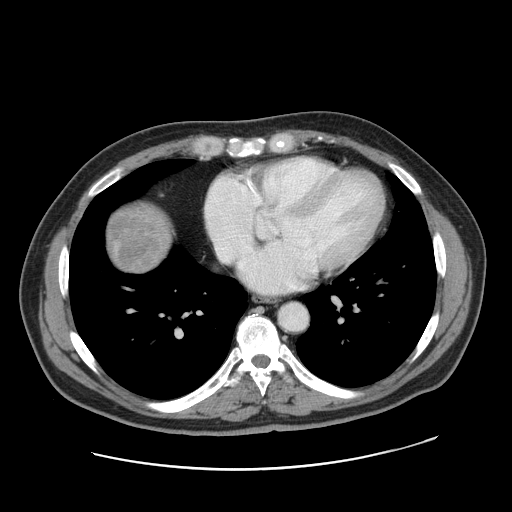

Image size 512x512; Liver; CT image
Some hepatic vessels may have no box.
Liver tumor: bounding box x1=110, y1=209, x2=163, y2=271.